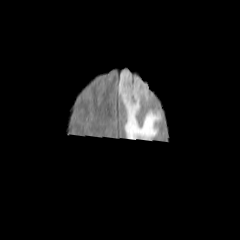
FLAIR MR image.
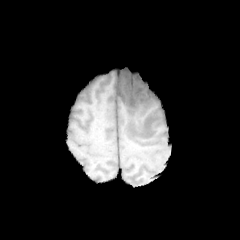
T1-weighted MRI of the same slice.
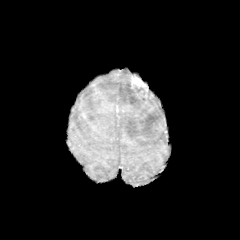
Same slice, post-contrast T1-weighted MR.
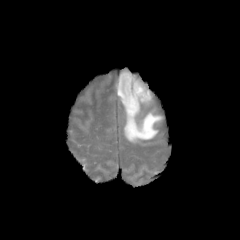
T2-weighted MR image.
Brain; 240x240 px
Findings:
* enhancing tumor: bbox=[126, 74, 148, 93]
* edema: bbox=[117, 71, 164, 143]